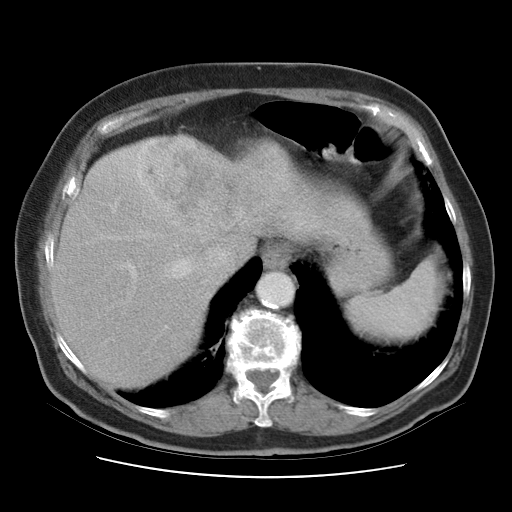 Computed tomography. 512x512 px.
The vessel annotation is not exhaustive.
8 hepatic vessel regions are bounded by (177, 226, 204, 233), (149, 232, 163, 239), (208, 238, 229, 265), (113, 237, 117, 238), (120, 289, 133, 304), (131, 269, 135, 276), (167, 257, 201, 277), (132, 280, 135, 287). The liver tumor is at (143, 142, 286, 235).